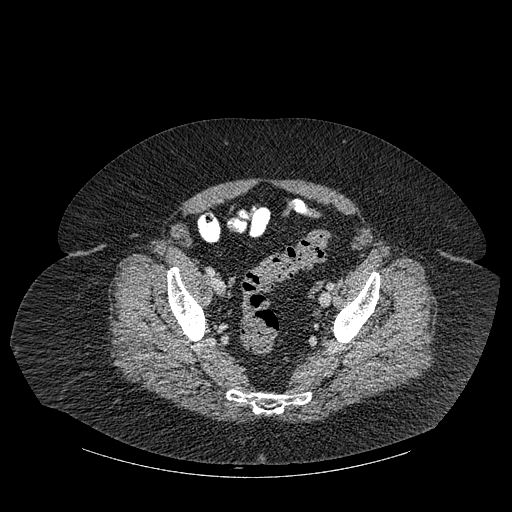
CT image

<segmentation>
  <bone>167,267,205,341; 226,389,311,413; 333,272,379,344</bone>
</segmentation>